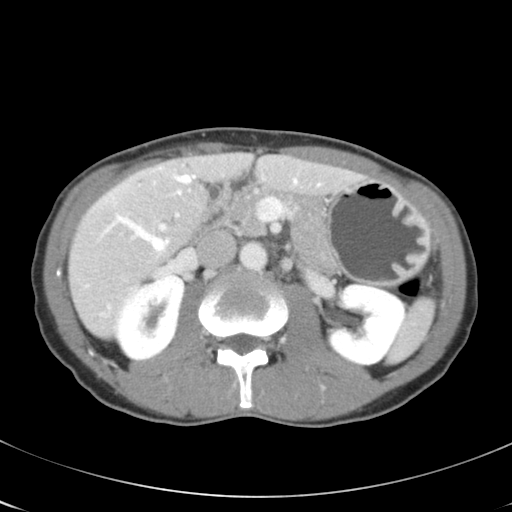

Abdomen; CT scan slice

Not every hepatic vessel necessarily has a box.
Hepatic vessel — bbox(175, 176, 194, 182); bbox(293, 179, 297, 183); bbox(176, 213, 177, 215); bbox(318, 184, 320, 185); bbox(161, 224, 165, 229); bbox(104, 215, 168, 249).